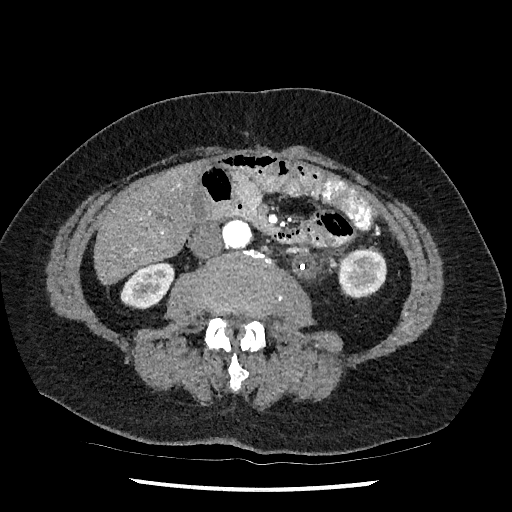

CT slice

{
  "kidney": [
    "region(339, 250, 385, 296)",
    "region(121, 263, 173, 308)"
  ],
  "liver": [
    "region(95, 161, 205, 284)"
  ]
}